Slice 101 of 155. Head.
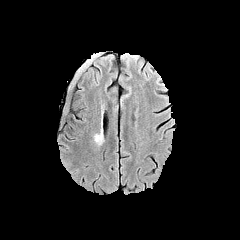
FLAIR magnetic resonance.
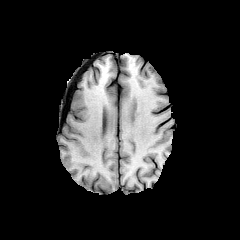
T1-weighted MR.
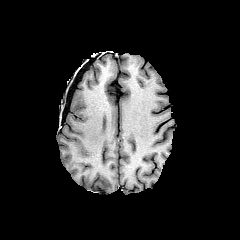
Post-contrast T1-weighted magnetic resonance.
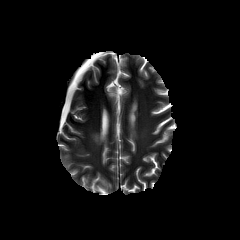
Same slice, T2-weighted MR.
<segmentation>
  <edema>bbox(93, 129, 104, 145)</edema>
</segmentation>